FLAIR MR image.
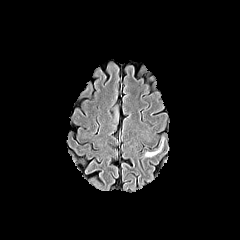
T1-weighted MR image.
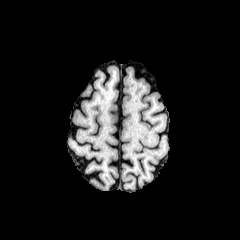
Post-contrast T1-weighted magnetic resonance.
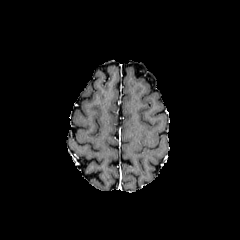
T2-weighted MR.
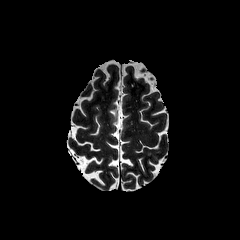
Head
<segmentation>
  <edema>rect(144, 151, 159, 157)</edema>
</segmentation>